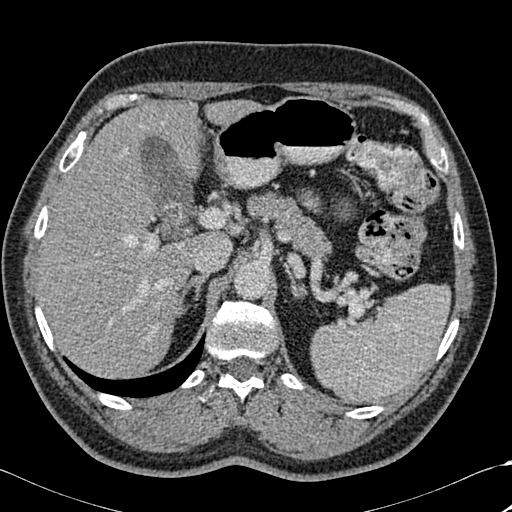

CT scan slice. Abdomen.
bone: left=282, top=374, right=302, bottom=388; left=437, top=320, right=458, bottom=358; left=454, top=215, right=463, bottom=248; left=207, top=302, right=276, bottom=398; left=36, top=308, right=52, bottom=348; left=348, top=406, right=381, bottom=418; left=68, top=132, right=85, bottom=158; left=182, top=370, right=203, bottom=387; left=34, top=207, right=47, bottom=238; left=99, top=394, right=130, bottom=409 | lung: left=64, top=334, right=204, bottom=397 | liver: left=211, top=101, right=251, bottom=124; left=40, top=104, right=201, bottom=379